FLAIR MR.
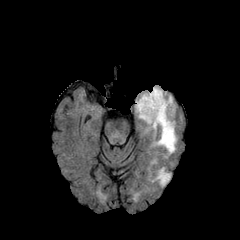
T1-weighted MRI.
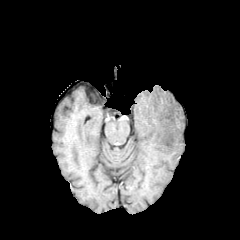
Post-contrast T1-weighted MR image.
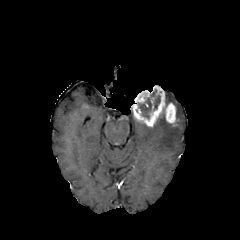
T2-weighted MRI.
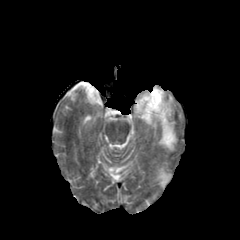
Head.
Segmented structures:
• edema: <box>157,167,170,184</box>, <box>152,118,177,153</box>
• non-enhancing tumor core: <box>138,98,151,117</box>, <box>154,96,160,109</box>
• enhancing tumor: <box>132,85,175,127</box>